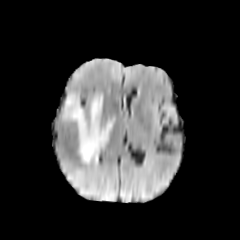
FLAIR magnetic resonance.
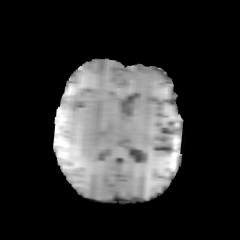
T1-weighted MR.
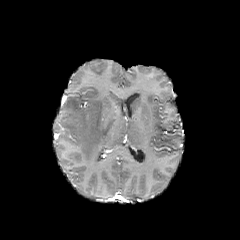
Post-contrast T1-weighted MR image.
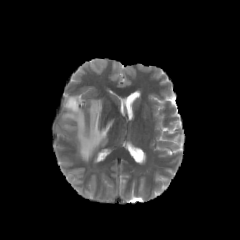
T2-weighted magnetic resonance.
Brain | 240x240
edema:
  - box(64, 94, 113, 164)